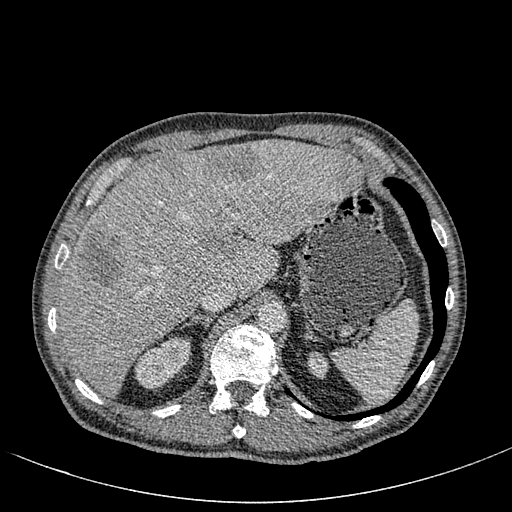 CT image.
• liver: x1=58, y1=140, x2=363, y2=397
• focal liver lesion: x1=160, y1=155, x2=183, y2=174; x1=202, y1=146, x2=260, y2=180; x1=79, y1=226, x2=122, y2=285; x1=201, y1=230, x2=242, y2=253
• kidney: x1=135, y1=337, x2=190, y2=387; x1=308, y1=352, x2=327, y2=377